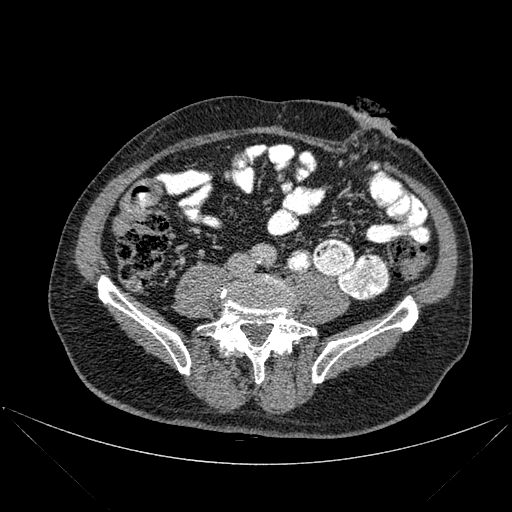

CT slice | 512x512 px
Annotated regions:
• bone: bbox(197, 276, 316, 383); bbox(98, 276, 190, 374); bbox(312, 296, 417, 383)